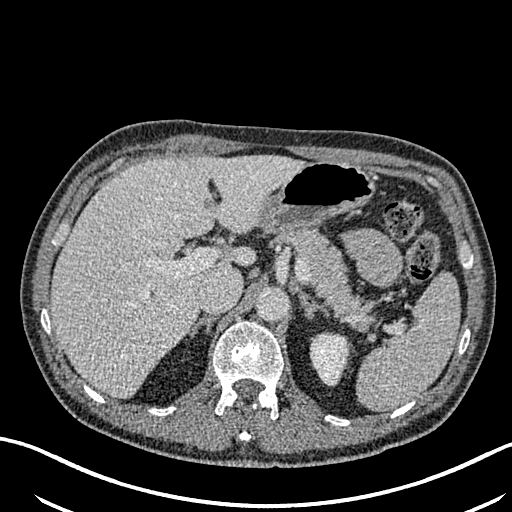

512x512. CT image. Annotated regions:
- liver lesion: [x1=203, y1=197, x2=215, y2=209], [x1=150, y1=288, x2=156, y2=302]
- liver: [x1=51, y1=155, x2=304, y2=397]
- kidney: [x1=311, y1=335, x2=346, y2=383]